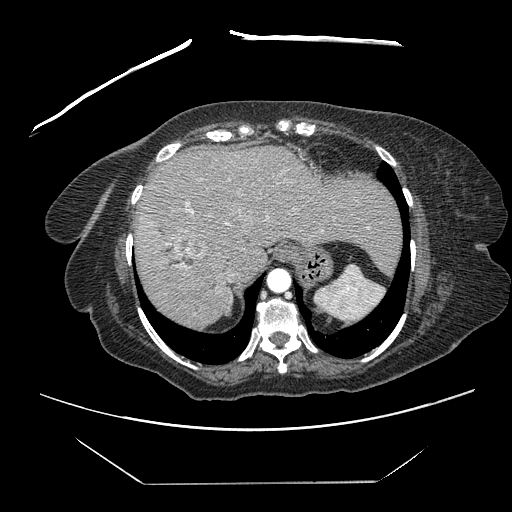

Computed tomography | Liver
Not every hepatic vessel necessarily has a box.
Liver tumor = [174,232,204,258].